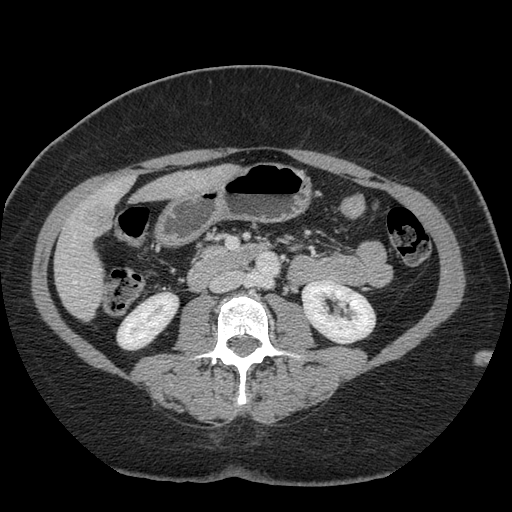
CT scan slice; 512x512; Liver
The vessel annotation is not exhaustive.
hepatic vessel: <bbox>73, 281, 77, 283</bbox>, <bbox>72, 245, 73, 246</bbox> | liver tumor: <bbox>83, 203, 113, 227</bbox>